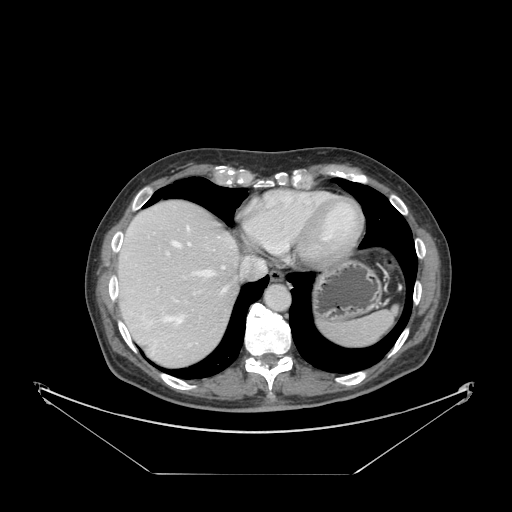

Abdomen; CT slice; 512x512

* spleen: {"x1": 319, "y1": 306, "x2": 397, "y2": 348}